CT scan slice | Slice 46 of 99
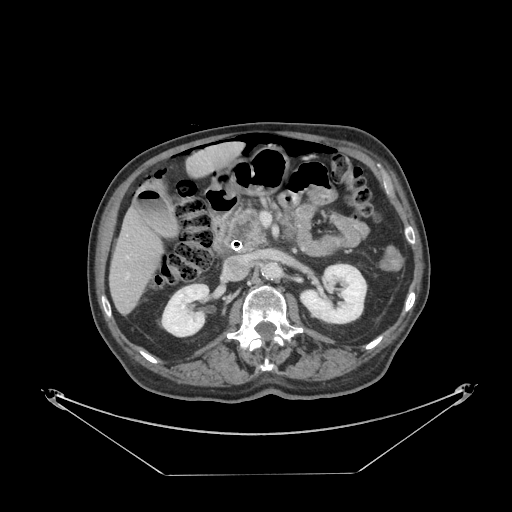
pancreas:
  - box(229, 212, 264, 251)
pancreatic_tumor:
  - box(232, 221, 251, 240)